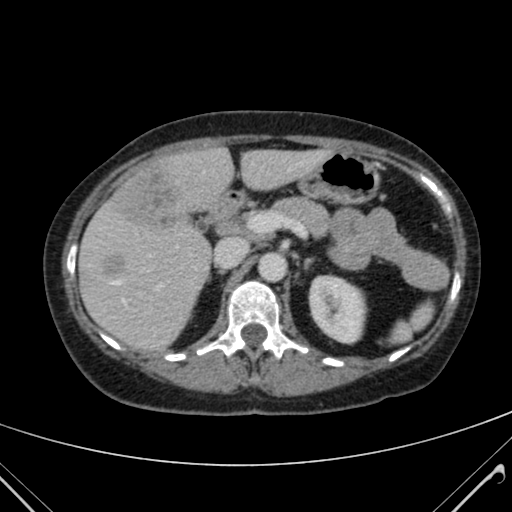
CT scan slice | 512x512
Liver lesion at region(101, 254, 126, 277); region(117, 162, 184, 230).
Kidney at region(310, 277, 362, 340).
Liver at region(79, 147, 233, 350); region(239, 150, 328, 188).